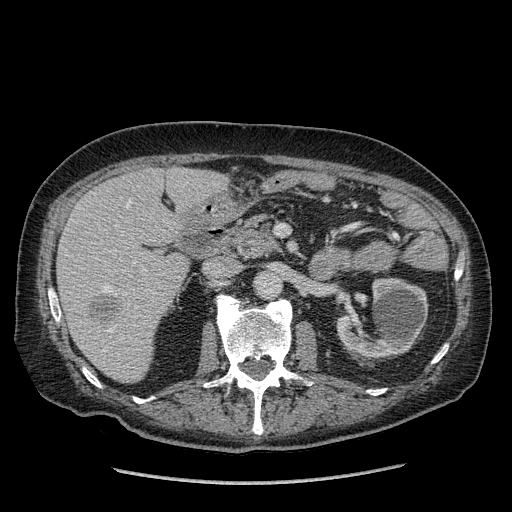

CT image; Liver; 512x512
Findings:
* kidney: [x1=372, y1=278, x2=427, y2=316], [x1=337, y1=308, x2=422, y2=358]
* focal liver lesion: [x1=90, y1=294, x2=120, y2=325]
* liver: [x1=57, y1=167, x2=228, y2=382]